Image width 375 mm, Computed tomography, Slice 102 of 134 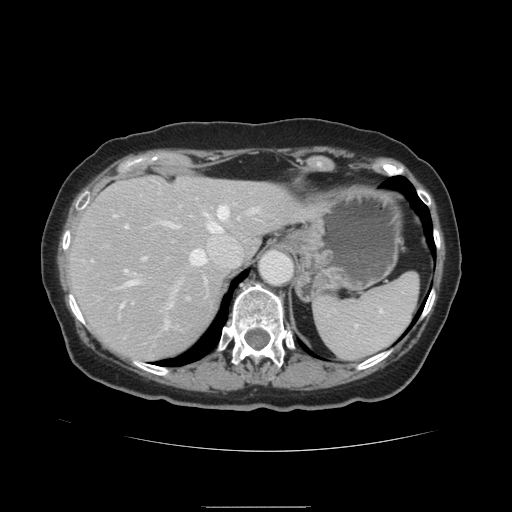

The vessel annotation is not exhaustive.
hepatic_vessel:
  - 124, 280, 136, 285
  - 142, 257, 145, 259
  - 125, 270, 126, 272
  - 189, 249, 205, 265
  - 120, 306, 121, 308
  - 217, 205, 228, 219
  - 164, 323, 166, 326
  - 202, 213, 220, 232
  - 125, 226, 127, 228
  - 251, 208, 257, 212